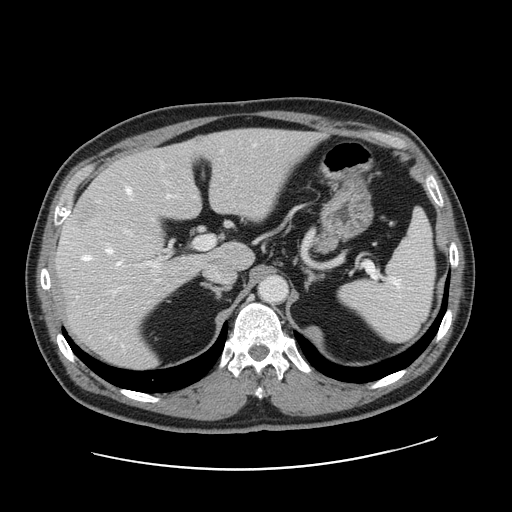 Image size 512x512. Computed tomography. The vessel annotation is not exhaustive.
Segmented structures:
• liver tumor: {"x1": 72, "y1": 198, "x2": 97, "y2": 228}
• hepatic vessel: {"x1": 83, "y1": 254, "x2": 91, "y2": 259}, {"x1": 162, "y1": 244, "x2": 173, "y2": 256}, {"x1": 167, "y1": 193, "x2": 176, "y2": 197}, {"x1": 254, "y1": 142, "x2": 256, "y2": 145}, {"x1": 124, "y1": 229, "x2": 130, "y2": 233}, {"x1": 124, "y1": 184, "x2": 132, "y2": 199}, {"x1": 151, "y1": 217, "x2": 154, "y2": 218}, {"x1": 109, "y1": 290, "x2": 117, "y2": 294}, {"x1": 168, "y1": 183, "x2": 169, "y2": 184}, {"x1": 187, "y1": 137, "x2": 207, "y2": 147}, {"x1": 107, "y1": 245, "x2": 111, "y2": 253}, {"x1": 144, "y1": 259, "x2": 159, "y2": 267}, {"x1": 182, "y1": 257, "x2": 184, "y2": 259}, {"x1": 210, "y1": 184, "x2": 221, "y2": 210}, {"x1": 117, "y1": 261, "x2": 120, "y2": 265}